CT scan slice 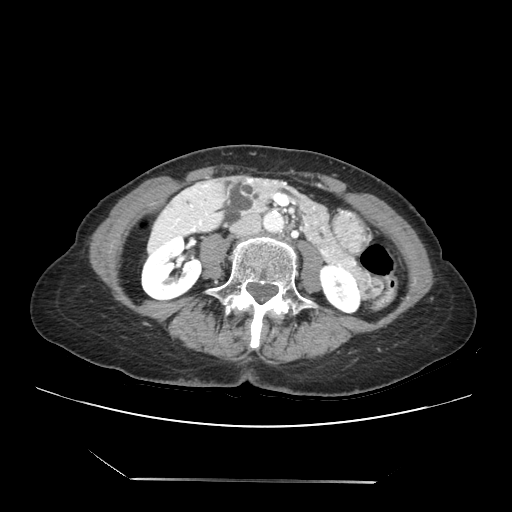 pancreas:
  - box=[222, 177, 385, 301]